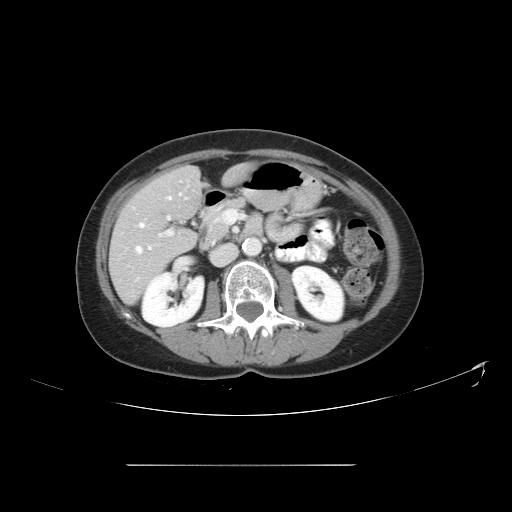 Liver | 512x512 | CT scan slice
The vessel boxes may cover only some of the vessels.
9 hepatic vessel regions appear at x1=139, y1=223, x2=143, y2=227; x1=167, y1=216, x2=169, y2=218; x1=159, y1=233, x2=165, y2=235; x1=148, y1=246, x2=151, y2=249; x1=137, y1=277, x2=138, y2=279; x1=136, y1=246, x2=142, y2=253; x1=185, y1=197, x2=186, y2=199; x1=179, y1=193, x2=181, y2=195; x1=167, y1=196, x2=171, y2=199.